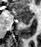
MR image

The anterior hippocampus appears at x1=11, y1=8, x2=32, y2=19. The posterior hippocampus is at x1=19, y1=20, x2=29, y2=24.